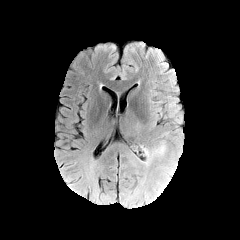
FLAIR magnetic resonance.
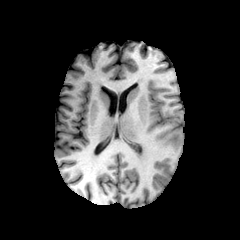
T1-weighted magnetic resonance.
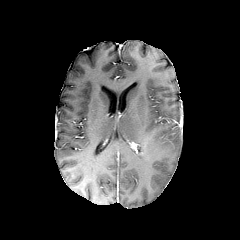
Post-contrast T1-weighted MRI of the same slice.
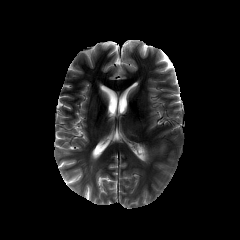
Same slice, T2-weighted magnetic resonance.
Brain. Image size 240x240.
Edema: bounding box box(142, 148, 150, 165); box(153, 145, 165, 154).